Image size 240x240. Slice index 32.
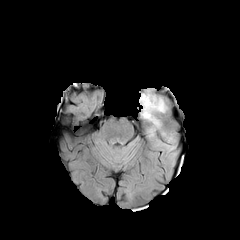
FLAIR magnetic resonance.
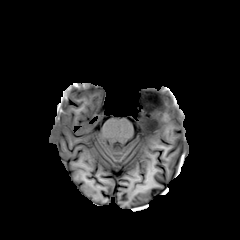
T1-weighted MR.
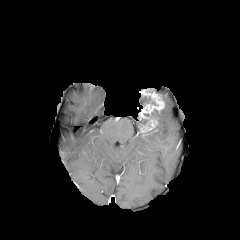
Same slice, post-contrast T1-weighted magnetic resonance.
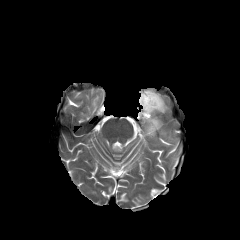
T2-weighted MR.
Non-enhancing tumor core = box=[139, 96, 150, 105].
Edema = box=[144, 120, 160, 136].
Enhancing tumor = box=[140, 90, 164, 130].